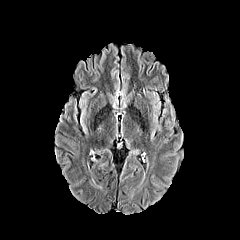
FLAIR MR.
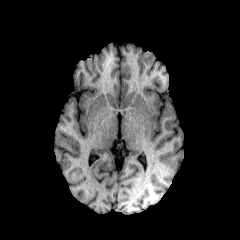
T1-weighted magnetic resonance.
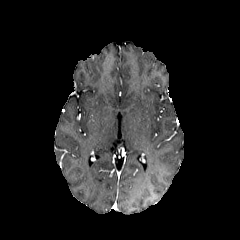
Post-contrast T1-weighted MRI of the same slice.
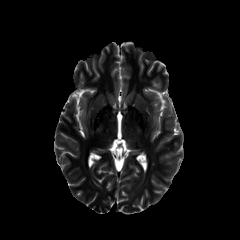
T2-weighted MRI.
2 edema regions are bounded by left=165, top=101, right=175, bottom=121; left=150, top=102, right=161, bottom=139.